CT scan slice

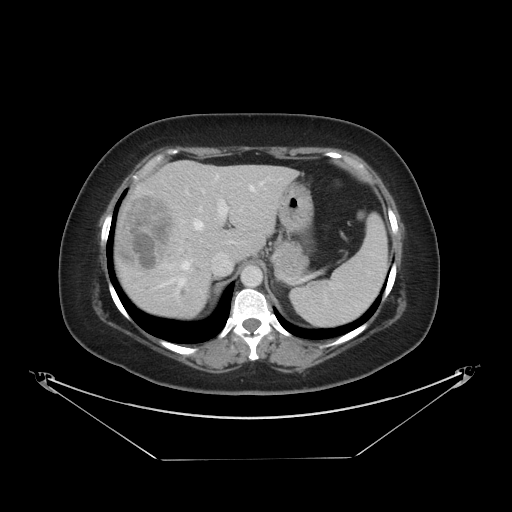

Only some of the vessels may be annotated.
Annotated regions:
* hepatic vessel: 218,199,226,215; 199,207,201,211; 201,189,205,192; 181,261,190,271; 179,278,184,284; 248,184,256,192; 193,219,204,230; 260,181,263,185
* liver tumor: 116,194,177,274